CT. Abdomen. Field of view 404 mm wide, 0.70 mm slice spacing.

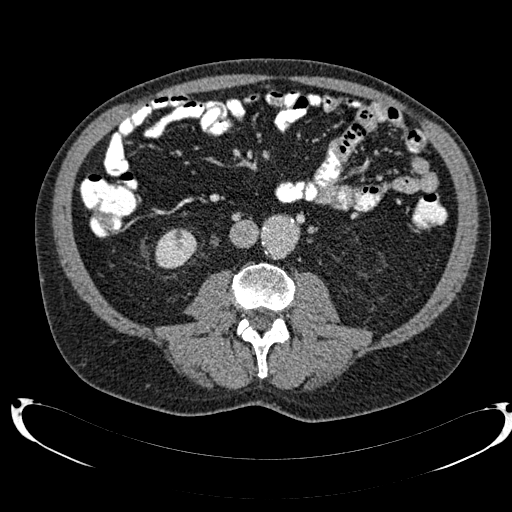 Kidney: rect(155, 234, 196, 268).